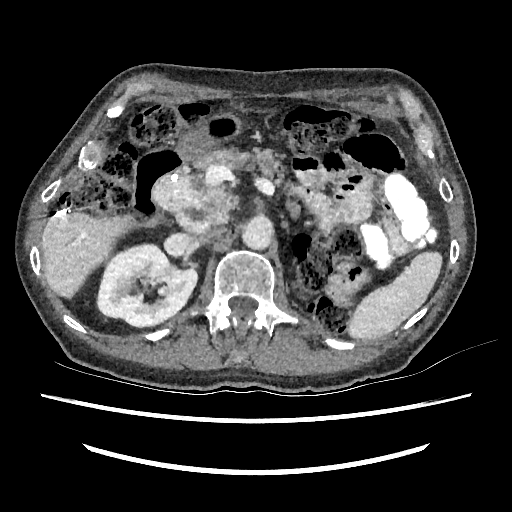 Liver; Computed tomography
* liver: 42,213,131,297
* kidney: 98,245,196,326